Brain; Slice 42/155
FLAIR MR.
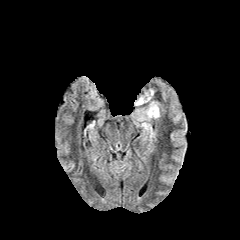
T1-weighted magnetic resonance.
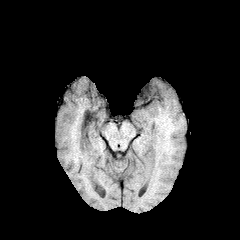
Post-contrast T1-weighted magnetic resonance.
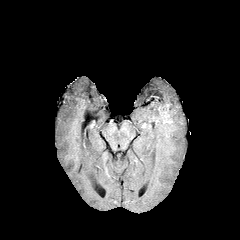
T2-weighted MR.
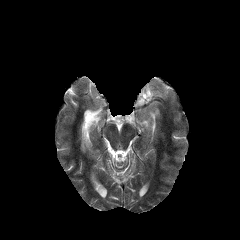
Edema: bounding box x1=135 y1=89 x2=159 y2=128.